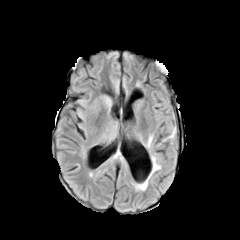
FLAIR magnetic resonance.
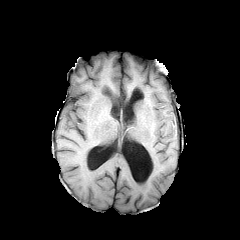
T1-weighted MRI of the same slice.
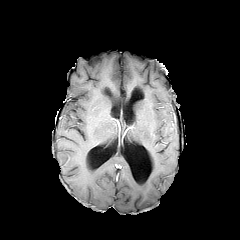
Same slice, post-contrast T1-weighted MRI.
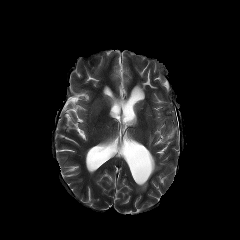
T2-weighted MR.
edema:
  - [x1=162, y1=126, x2=175, y2=141]
  - [x1=135, y1=154, x2=161, y2=190]
  - [x1=146, y1=134, x2=153, y2=148]